Field of view 402x402 mm. Slice 90/109. CT scan slice. Abdomen.

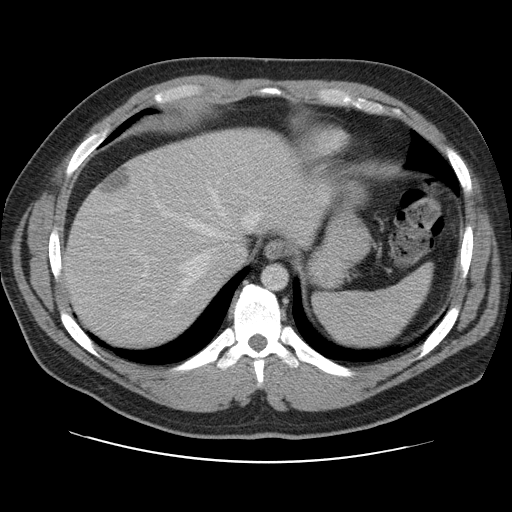 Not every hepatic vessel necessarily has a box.
liver tumor: (x1=103, y1=169, x2=130, y2=193) | [15/19] hepatic vessel: (x1=178, y1=262, x2=201, y2=290), (x1=219, y1=212, x2=226, y2=215), (x1=193, y1=256, x2=200, y2=266), (x1=210, y1=188, x2=223, y2=208), (x1=131, y1=249, x2=135, y2=253), (x1=174, y1=293, x2=176, y2=296), (x1=232, y1=171, x2=235, y2=174), (x1=206, y1=180, x2=209, y2=183), (x1=205, y1=212, x2=210, y2=214), (x1=262, y1=225, x2=274, y2=230), (x1=204, y1=256, x2=209, y2=258), (x1=263, y1=196, x2=283, y2=205), (x1=241, y1=212, x2=262, y2=230), (x1=135, y1=253, x2=148, y2=266), (x1=227, y1=224, x2=230, y2=226)